CT image; Liver; Field of view 381 mm wide, 1.50 mm slice spacing; Slice index 307 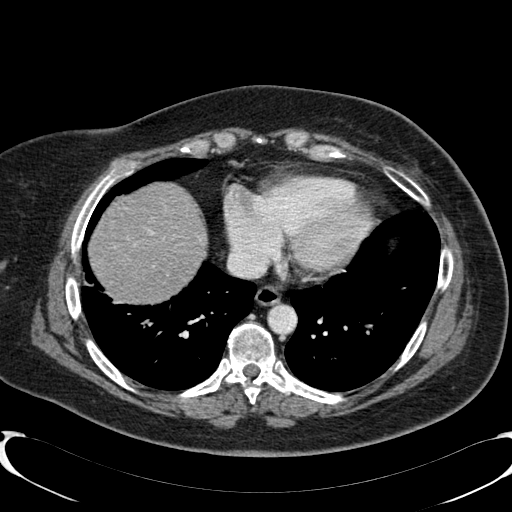

Liver — (88,183,206,301).